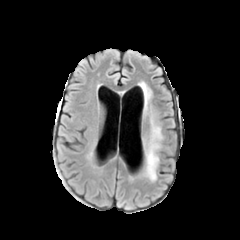
FLAIR MR.
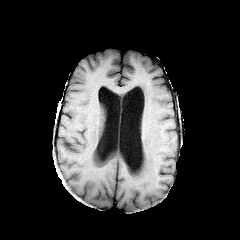
Same slice, T1-weighted MR image.
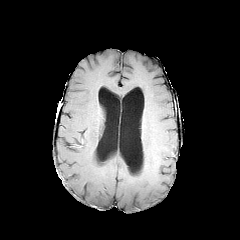
Post-contrast T1-weighted MR image of the same slice.
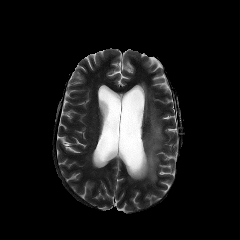
T2-weighted MR.
{
  "edema": [
    "left=141, top=83, right=151, bottom=114",
    "left=139, top=116, right=162, bottom=181"
  ]
}